Slice index 65, Head, Field of view 240x240 mm
FLAIR MR image.
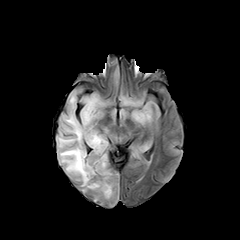
T1-weighted MR image.
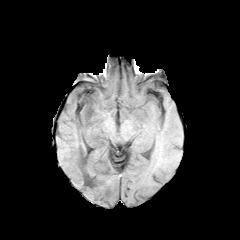
Post-contrast T1-weighted magnetic resonance.
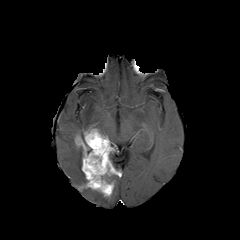
T2-weighted MRI.
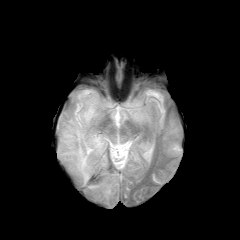
<segmentation>
  <enhancing_tumor>box=[76, 129, 119, 196]</enhancing_tumor>
  <edema>box=[133, 145, 148, 155]; box=[57, 90, 108, 184]; box=[82, 188, 109, 200]; box=[122, 96, 151, 123]</edema>
  <non-enhancing_tumor_core>box=[93, 173, 117, 184]; box=[108, 152, 119, 173]</non-enhancing_tumor_core>
</segmentation>